FLAIR MR image.
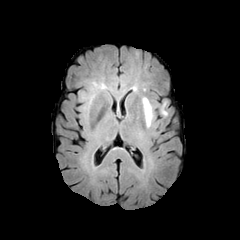
T1-weighted MR image.
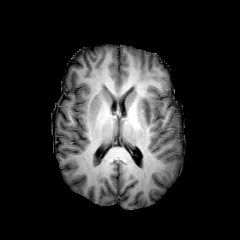
Post-contrast T1-weighted MR.
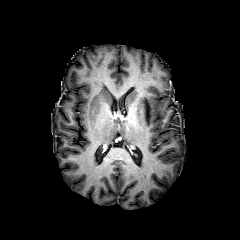
T2-weighted MRI.
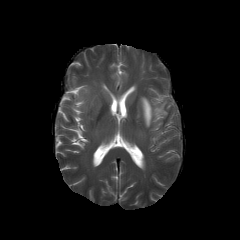
Head
2 edema regions are bounded by (157, 102, 167, 116), (141, 97, 158, 127).